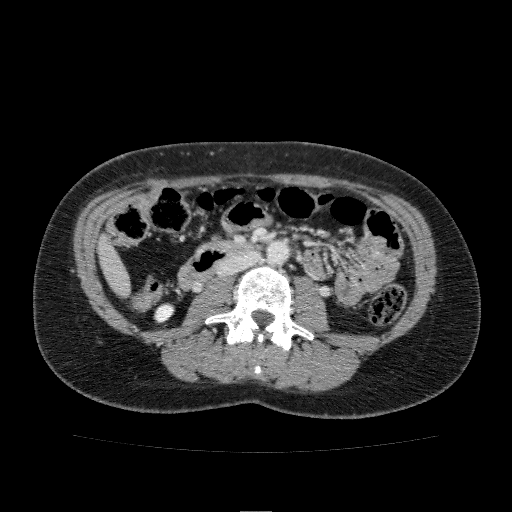 CT slice; Liver
Annotated regions:
- kidney: region(156, 305, 172, 321)
- liver: region(98, 235, 129, 294)